CT scan slice, Abdomen 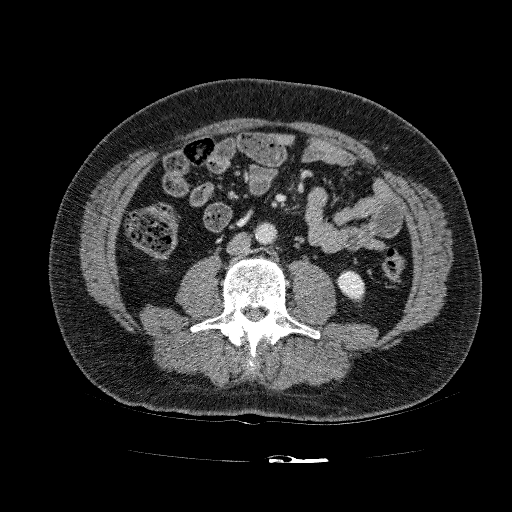
kidney:
  - region(338, 271, 363, 298)